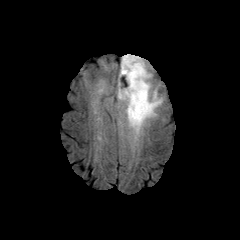
FLAIR MR image.
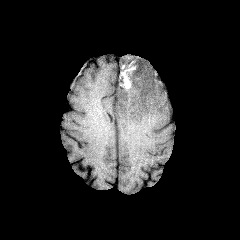
Same slice, T1-weighted MRI.
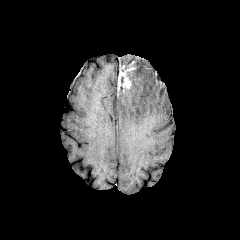
Post-contrast T1-weighted MRI of the same slice.
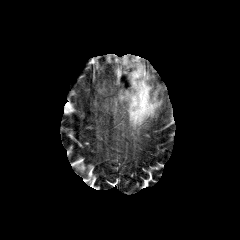
T2-weighted MR.
Non-enhancing tumor core: (x1=126, y1=70, x2=137, y2=84), (x1=120, y1=58, x2=138, y2=69), (x1=118, y1=75, x2=129, y2=94).
Enhancing tumor: (x1=118, y1=62, x2=135, y2=87).
Edema: (x1=117, y1=58, x2=163, y2=142), (x1=120, y1=54, x2=137, y2=60).